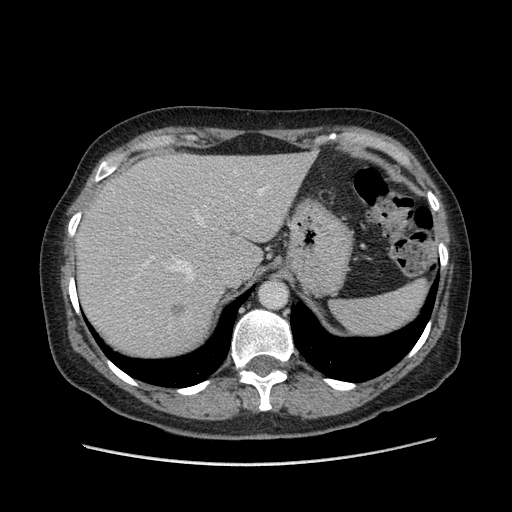 Abdomen. CT image. Image size 512x512. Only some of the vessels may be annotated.
Findings:
• hepatic vessel: (128,276,136,293), (167,260,194,280), (150,256,152,258), (191,206,207,226)